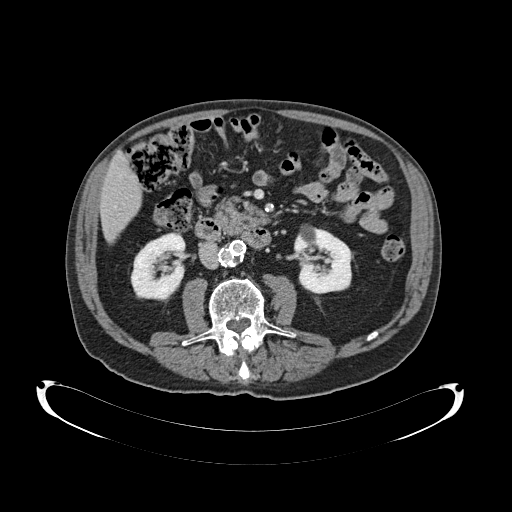 CT. Abdomen. Findings:
* pancreas: box=[213, 195, 244, 236]